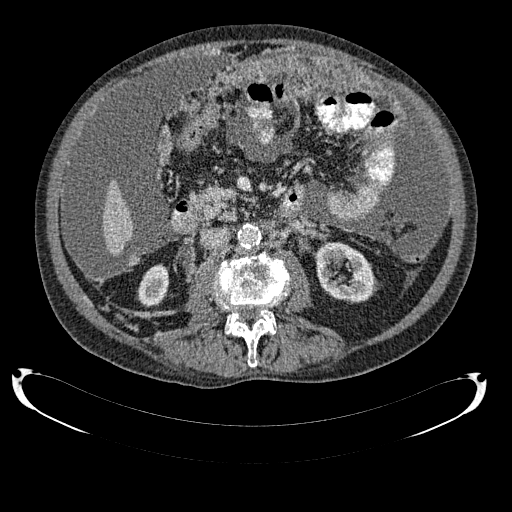
512x512, CT scan slice
Kidney — bbox(316, 242, 373, 301); bbox(139, 265, 168, 306).
Liver — bbox(103, 180, 131, 255).